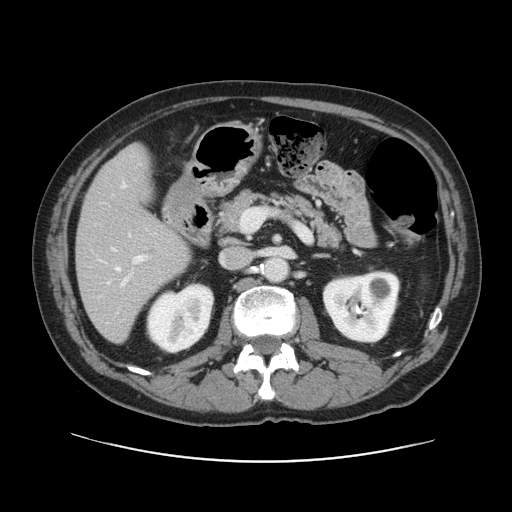
CT image | Liver
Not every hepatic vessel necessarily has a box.
Hepatic vessel at box=[116, 267, 120, 270]; box=[129, 234, 130, 235]; box=[133, 256, 144, 263]; box=[122, 182, 125, 187]; box=[121, 276, 128, 285]; box=[112, 248, 115, 250]; box=[107, 282, 109, 283].